Image size 240x240
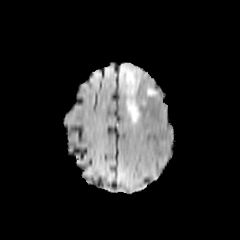
FLAIR magnetic resonance.
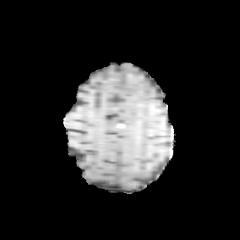
T1-weighted MR image of the same slice.
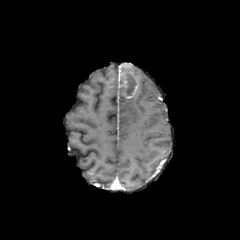
Post-contrast T1-weighted MR image.
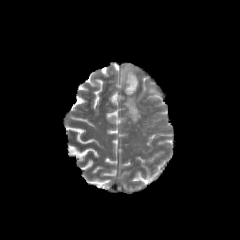
Same slice, T2-weighted MRI.
Enhancing tumor: bounding box l=120, t=64, r=138, b=98.
Edema: bounding box l=125, t=95, r=140, b=121.
Non-enhancing tumor core: bounding box l=120, t=74, r=137, b=95.